Slice 116 of 689. CT. Field of view 360 mm wide, 0.80 mm slice spacing. 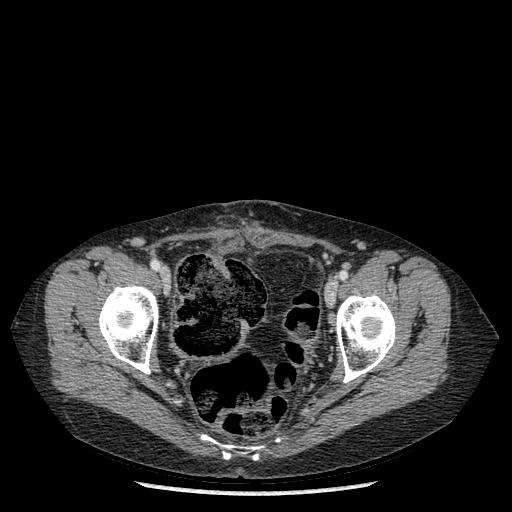

<segmentation>
  <bone>bbox(220, 444, 263, 460); bbox(98, 284, 158, 374); bbox(200, 434, 216, 443); bbox(336, 293, 395, 382)</bone>
</segmentation>